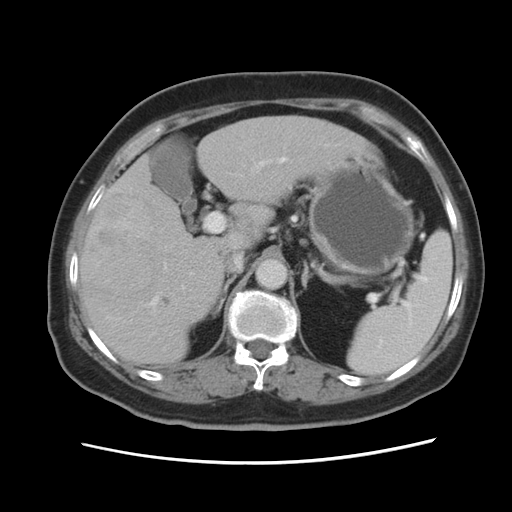

512x512 px; CT slice
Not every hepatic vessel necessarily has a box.
liver_tumor:
  - (x1=82, y1=194, x2=155, y2=296)
hepatic_vessel:
  - (x1=164, y1=264, x2=166, y2=268)
  - (x1=190, y1=272, x2=193, y2=274)
  - (x1=252, y1=159, x2=271, y2=171)
  - (x1=182, y1=286, x2=185, y2=288)
  - (x1=150, y1=297, x2=158, y2=306)
  - (x1=279, y1=157, x2=286, y2=162)